MR image | Image size 39x45

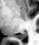 posterior hippocampus: (16,31,26,39)